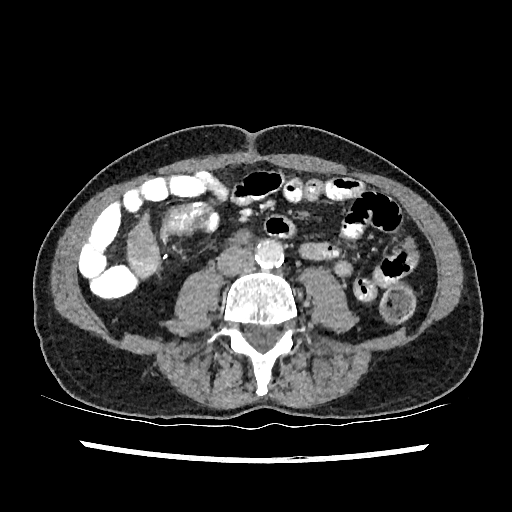

Liver. CT image.
<segmentation>
  <hepatic_lesion><bbox>133, 232, 139, 245</bbox></hepatic_lesion>
  <liver><bbox>128, 216, 158, 277</bbox></liver>
</segmentation>